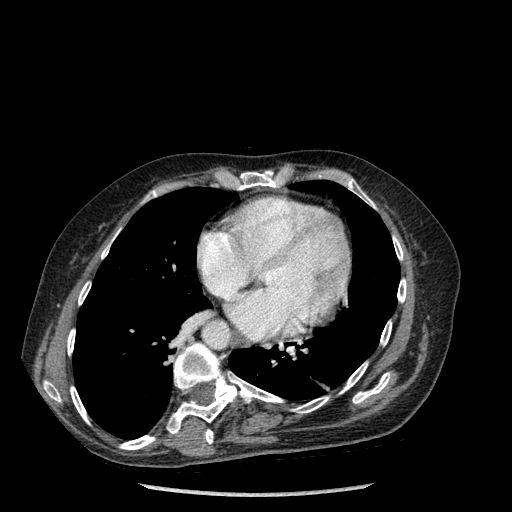 CT | 512x512 px
Annotated regions:
* lung: x1=229 y1=180 x2=400 y2=399, x1=73 y1=187 x2=236 y2=439
* bone (most prominent 15 of 17): x1=380 y1=320 x2=391 y2=345, x1=352 y1=372 x2=390 y2=403, x1=70 y1=386 x2=89 y2=424, x1=292 y1=396 x2=328 y2=413, x1=340 y1=362 x2=367 y2=393, x1=78 y1=281 x2=90 y2=305, x1=397 y1=278 x2=406 y2=302, x1=392 y1=236 x2=403 y2=260, x1=101 y1=230 x2=119 y2=258, x1=346 y1=178 x2=375 y2=208, x1=167 y1=343 x2=283 y2=433, x1=230 y1=171 x2=284 y2=189, x1=67 y1=329 x2=75 y2=355, x1=43 y1=381 x2=61 y2=401, x1=119 y1=435 x2=155 y2=449